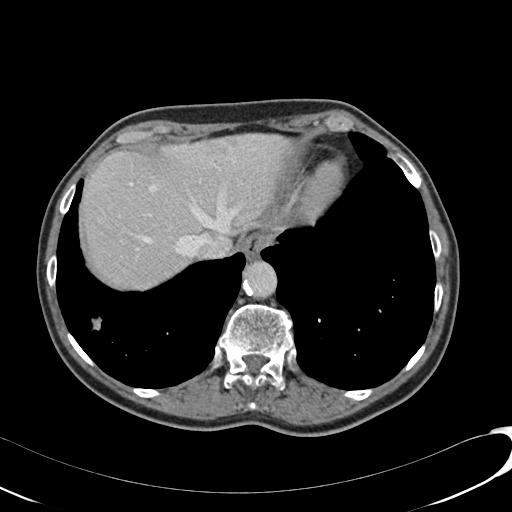
CT, 512x512 px
Segmented structures:
* liver lesion: <bbox>211, 144, 226, 153</bbox>, <bbox>226, 137, 237, 146</bbox>
* liver: <bbox>82, 134, 292, 287</bbox>